Head. Image width 240 mm. Slice 75 of 155.
FLAIR MR image.
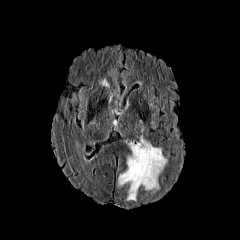
T1-weighted MR image.
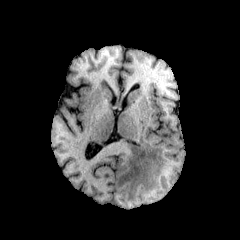
Post-contrast T1-weighted MRI.
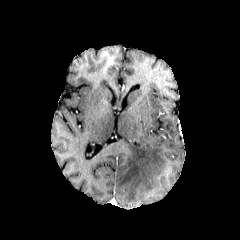
T2-weighted magnetic resonance.
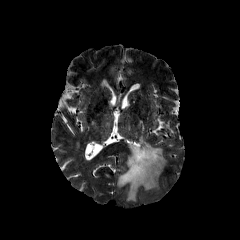
Edema: 117, 135, 167, 201.